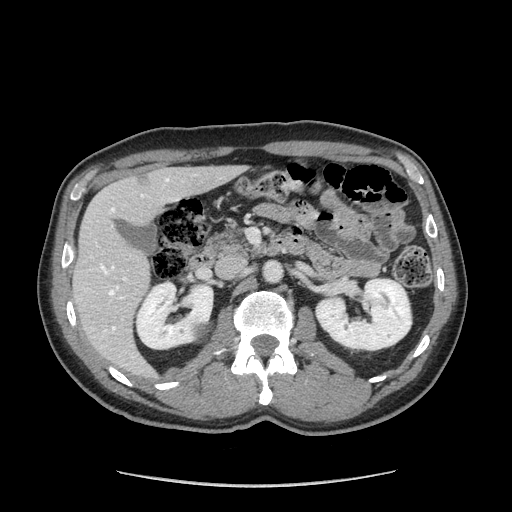 Abdomen | CT image

pancreas:
  - x1=215 y1=227 x2=254 y2=255